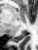 MRI slice; 38x50 px; Medial temporal lobe

The posterior hippocampus is bounded by l=12, t=31, r=25, b=41.